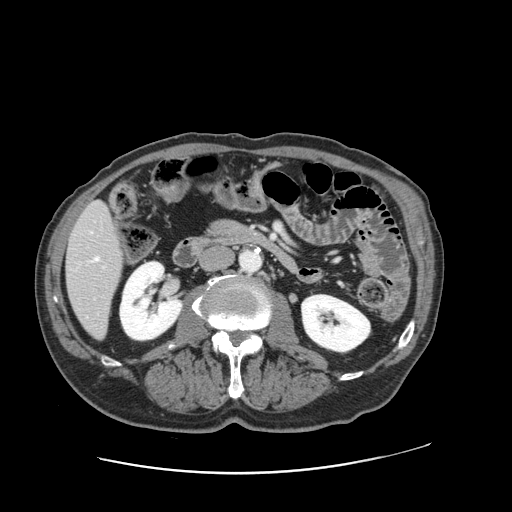
Computed tomography. 512x512 px.
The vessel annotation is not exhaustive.
Segmented structures:
* hepatic vessel: {"x1": 92, "y1": 258, "x2": 98, "y2": 260}